240x240
FLAIR MRI.
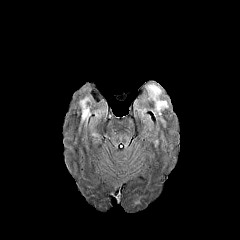
T1-weighted MR.
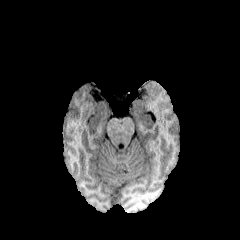
Post-contrast T1-weighted magnetic resonance.
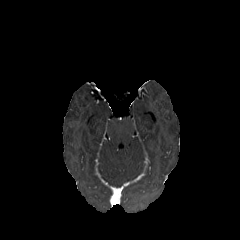
T2-weighted MR image.
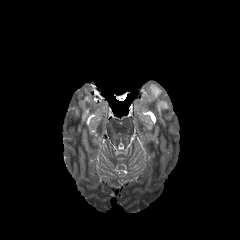
edema:
  - 146, 86, 167, 115
  - 80, 97, 91, 122